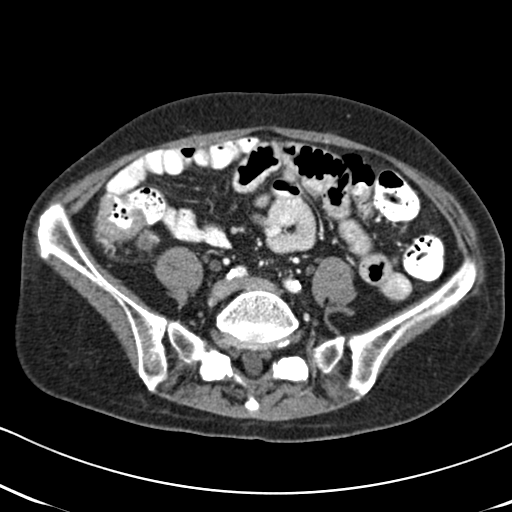

CT image
<segmentation>
  <colon_tumor>bbox=[96, 195, 145, 240]</colon_tumor>
</segmentation>